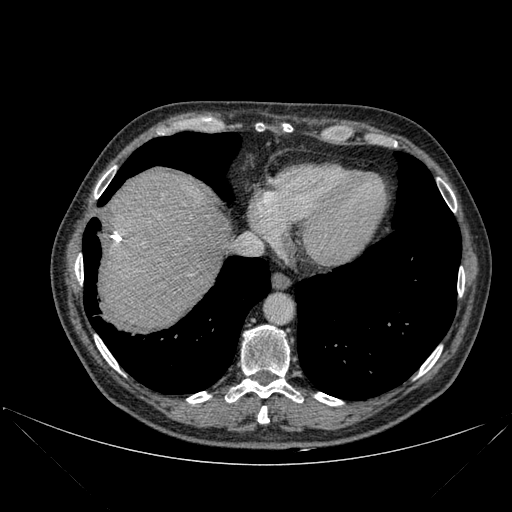 Computed tomography.

3 lung regions are bounded by region(98, 132, 240, 205); region(295, 152, 461, 399); region(83, 218, 270, 394). The liver appears at region(97, 173, 230, 334). 11 bone regions are bounded by region(314, 392, 342, 405); region(257, 406, 269, 423); region(187, 391, 210, 403); region(95, 336, 120, 372); region(418, 347, 441, 376); region(226, 325, 302, 402); region(441, 181, 456, 212); region(457, 267, 464, 296); region(94, 166, 114, 198); region(283, 124, 292, 131); region(75, 254, 83, 284).